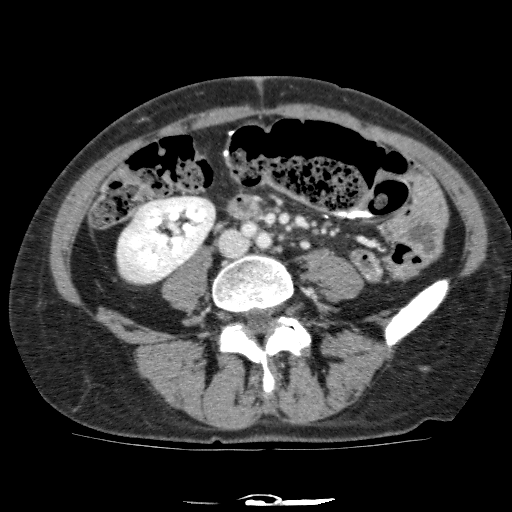

Abdomen | CT image
Kidney — (118, 197, 214, 282).